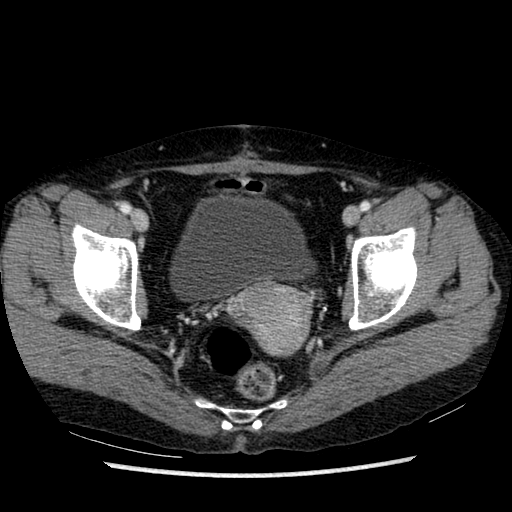

512x512. Pelvis. CT scan slice.

Urinary bladder = box(169, 193, 317, 302).